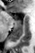

Medial temporal lobe, MR, Image size 35x53

• posterior hippocampus: x1=9, y1=21, x2=22, y2=41
• anterior hippocampus: x1=13, y1=19, x2=19, y2=20